FLAIR magnetic resonance.
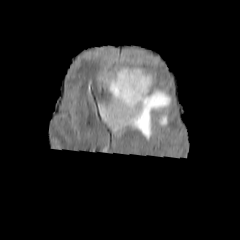
T1-weighted MRI.
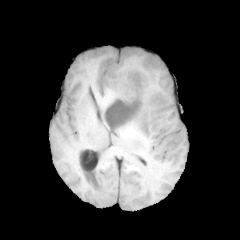
Post-contrast T1-weighted MR.
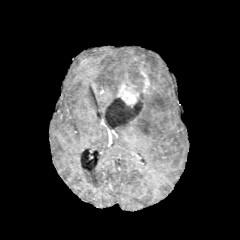
T2-weighted MRI.
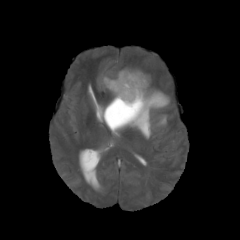
240x240 px | Brain
2 non-enhancing tumor core regions are located at bbox=[122, 68, 145, 100]; bbox=[104, 97, 142, 128]. 2 enhancing tumor regions appear at bbox=[142, 78, 150, 92]; bbox=[116, 83, 140, 106]. 3 edema regions are bounded by bbox=[157, 117, 166, 124]; bbox=[104, 67, 130, 98]; bbox=[111, 74, 170, 137].